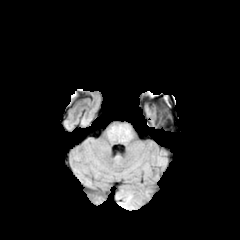
FLAIR MR image.
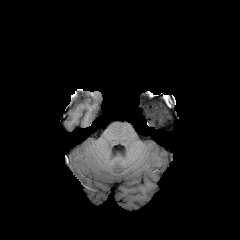
Same slice, T1-weighted MR image.
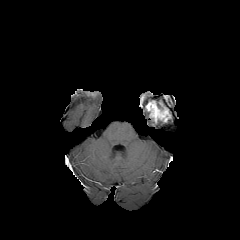
Post-contrast T1-weighted MRI.
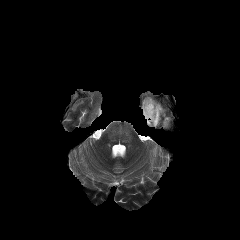
T2-weighted MR of the same slice.
Head
non-enhancing tumor core: [x1=147, y1=107, x2=160, y2=119] | enhancing tumor: [x1=145, y1=104, x2=156, y2=115]